Field of view 400x400 mm; CT; 512x512 px

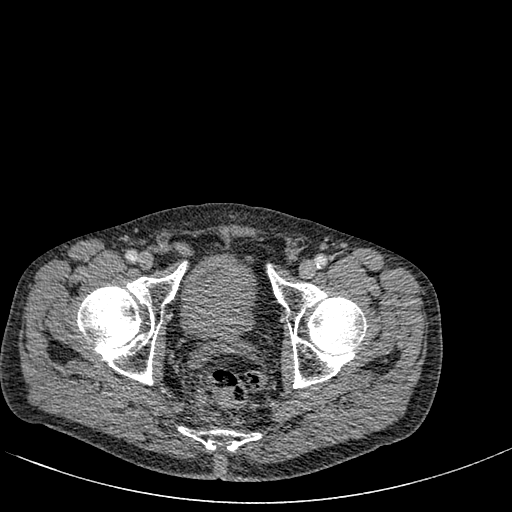 urinary_bladder:
  - <bbox>174, 249, 258, 342</bbox>